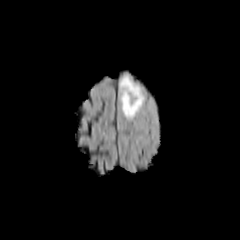
FLAIR MR.
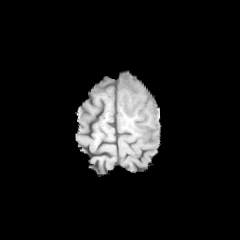
T1-weighted magnetic resonance.
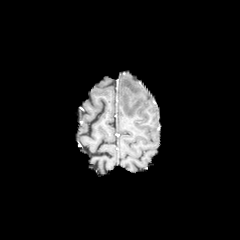
Post-contrast T1-weighted MR image.
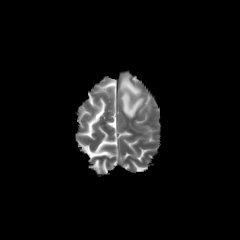
T2-weighted MR image of the same slice.
edema: [x1=120, y1=74, x2=144, y2=117]